Field of view 240x240 mm, Head
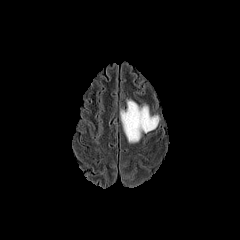
FLAIR magnetic resonance.
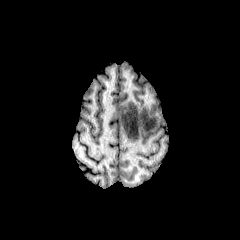
T1-weighted MR of the same slice.
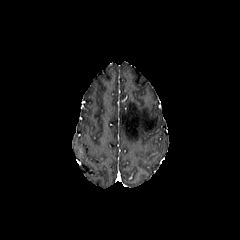
Same slice, post-contrast T1-weighted MR image.
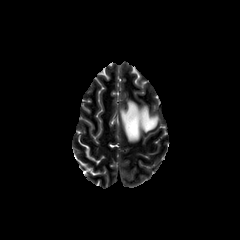
T2-weighted magnetic resonance.
edema:
  - box=[120, 100, 158, 143]